512x512 px; Liver; CT image
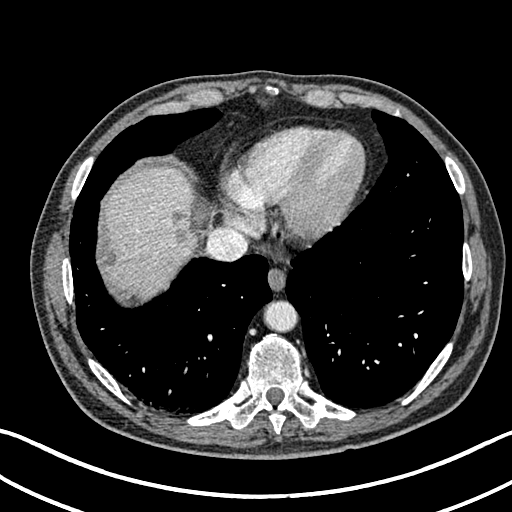

<segmentation>
  <liver>box=[100, 167, 194, 296]</liver>
  <hepatic_lesion>box=[176, 230, 186, 242]; box=[172, 211, 186, 224]; box=[106, 253, 115, 264]</hepatic_lesion>
</segmentation>